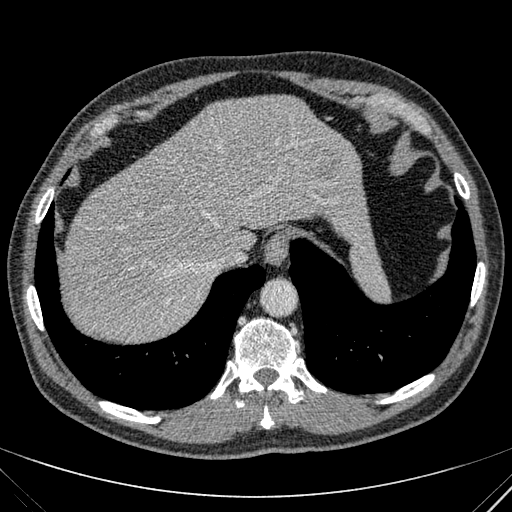 CT, 512x512, Liver

The liver is located at <box>60,96,375,341</box>.